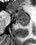 MR. 36x45. posterior hippocampus: (16, 20, 28, 25) | anterior hippocampus: (8, 9, 28, 19)